Field of view 39 mm wide, 1.00 mm slice spacing; MR; 39x45

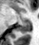
The posterior hippocampus is at l=19, t=21, r=30, b=32.